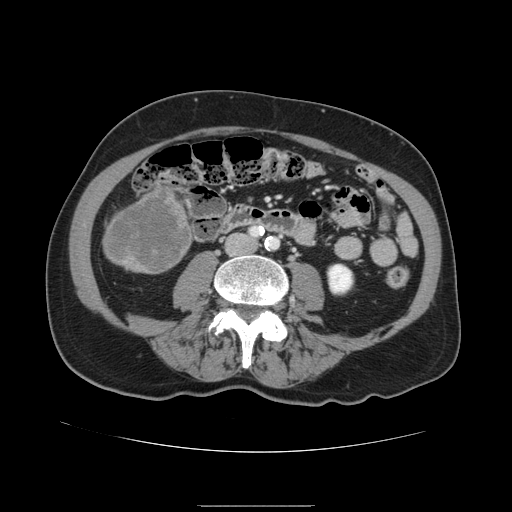

Abdomen; CT

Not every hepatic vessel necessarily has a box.
The liver tumor appears at (x1=108, y1=189, x2=189, y2=271).